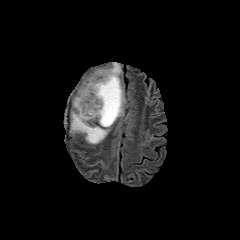
FLAIR MR image.
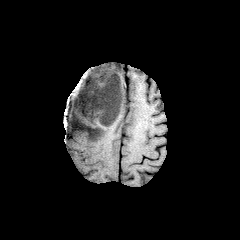
T1-weighted magnetic resonance of the same slice.
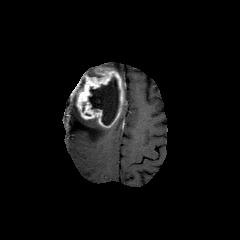
Post-contrast T1-weighted MR of the same slice.
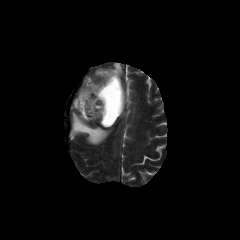
T2-weighted MR image.
Head.
3 edema regions are located at 125 92 130 106, 111 62 122 76, 70 96 110 144. The non-enhancing tumor core is located at 89 78 119 125. The enhancing tumor is located at 75 68 127 127.